512x512 | CT image
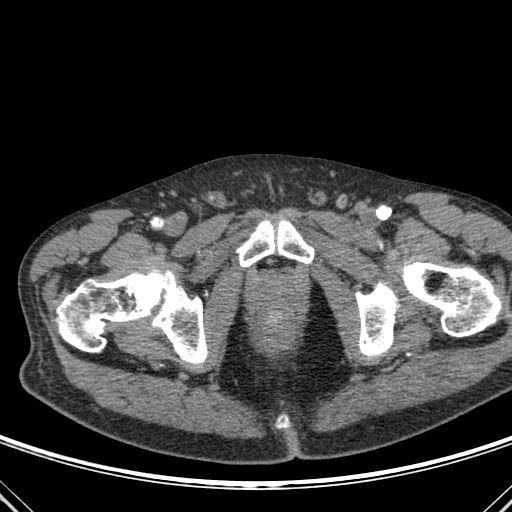 <segmentation>
  <bone><bbox>237, 220, 314, 266</bbox>, <bbox>56, 269, 207, 363</bbox>, <bbox>278, 418, 288, 427</bbox>, <bbox>355, 282, 399, 356</bbox>, <bbox>401, 262, 502, 336</bbox></bone>
</segmentation>